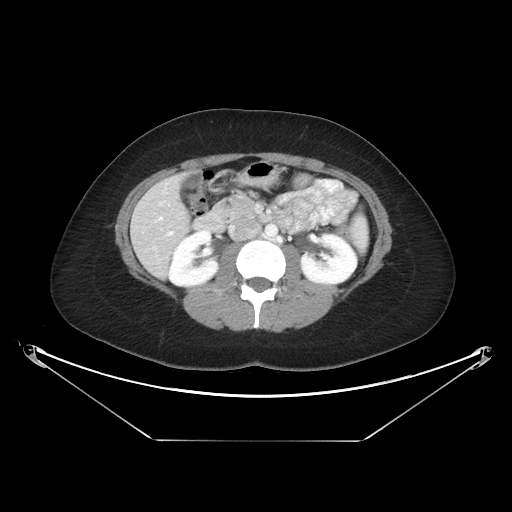
Computed tomography. 512x512.

• pancreas: 217:197:254:222